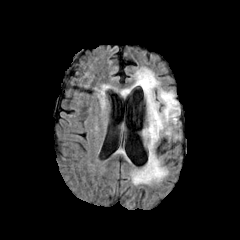
FLAIR MRI.
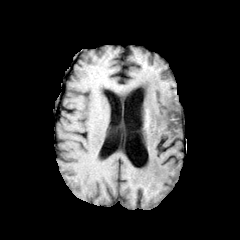
Same slice, T1-weighted MR.
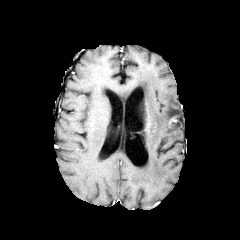
Post-contrast T1-weighted MRI of the same slice.
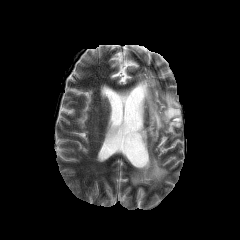
T2-weighted MR image of the same slice.
Image size 240x240. Head.
The edema appears at 119, 67, 180, 185.